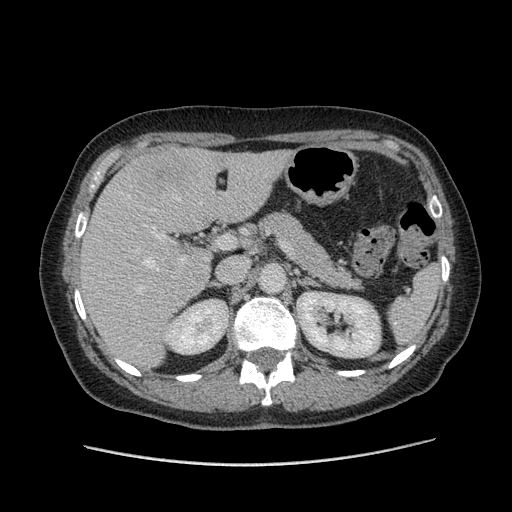
CT image | Liver

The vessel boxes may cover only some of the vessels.
3 hepatic vessel regions are located at box(178, 257, 184, 262); box(152, 226, 153, 228); box(156, 234, 164, 238). The liver tumor is located at box(149, 156, 196, 186).